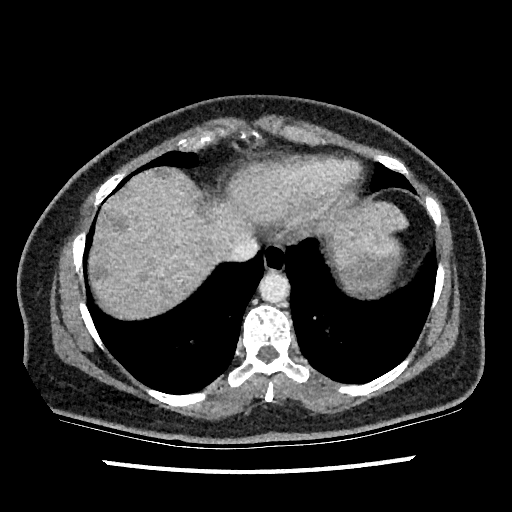
CT image
{"focal_liver_lesion": ["(left=95, top=266, right=107, bottom=277)", "(left=154, top=168, right=169, bottom=177)", "(left=99, top=212, right=127, bottom=231)", "(left=197, top=198, right=209, bottom=215)"], "liver": ["(left=335, top=203, right=405, bottom=239)", "(left=90, top=163, right=290, bottom=316)"]}